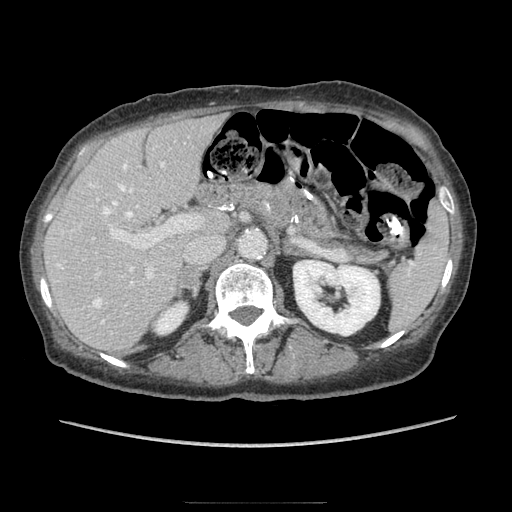
512x512 px, CT scan slice

Pancreas — 349:244:384:261.